Head | 240x240 | Slice index 98
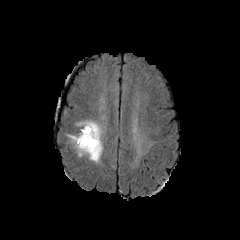
FLAIR magnetic resonance.
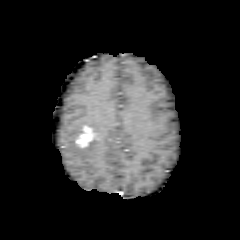
T1-weighted magnetic resonance.
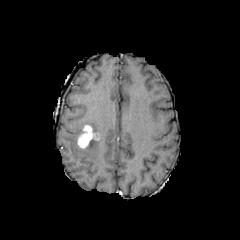
Same slice, post-contrast T1-weighted MR image.
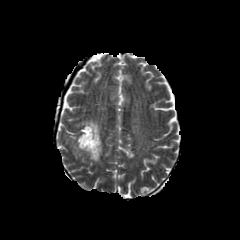
T2-weighted MRI.
Findings:
- enhancing tumor: bbox(77, 124, 99, 149)
- edema: bbox(68, 134, 102, 161); bbox(79, 121, 100, 135)